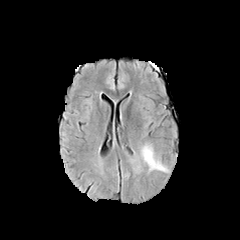
FLAIR magnetic resonance.
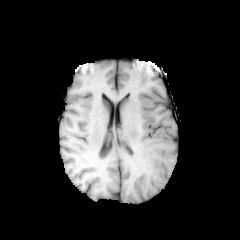
T1-weighted MR of the same slice.
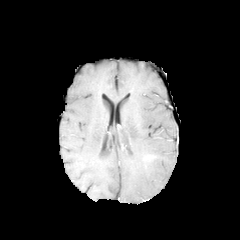
Post-contrast T1-weighted magnetic resonance.
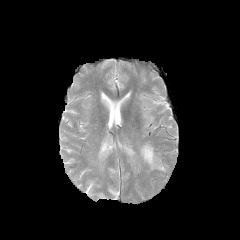
T2-weighted magnetic resonance.
240x240 px | Head
The enhancing tumor appears at box=[145, 153, 157, 162]. The edema is at box=[132, 143, 170, 173].